240x240 | Slice 133 of 155
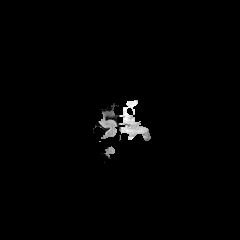
FLAIR MR image.
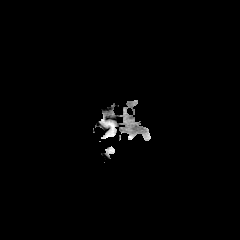
T1-weighted MR of the same slice.
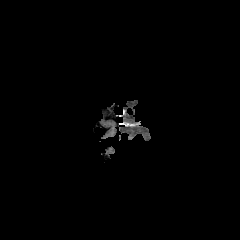
Same slice, post-contrast T1-weighted magnetic resonance.
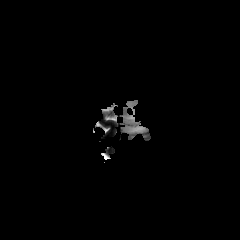
Same slice, T2-weighted magnetic resonance.
Edema — <bbox>124, 114, 134, 123</bbox>.
Enhancing tumor — <bbox>127, 121, 139, 134</bbox>.